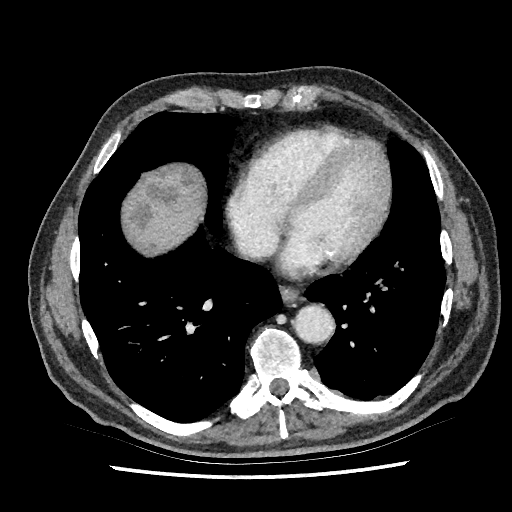
CT.
Segmented structures:
• liver: region(127, 168, 202, 249)
• liver lesion: region(129, 184, 178, 228); region(181, 170, 195, 184); region(157, 168, 173, 178)